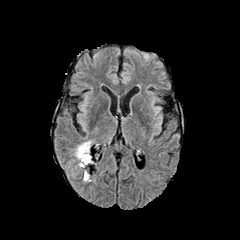
FLAIR MRI.
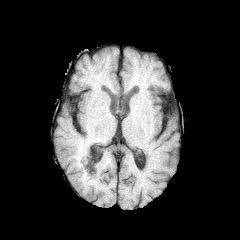
T1-weighted MRI.
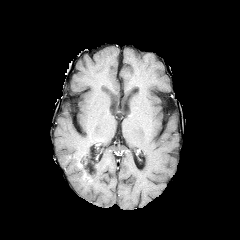
Same slice, post-contrast T1-weighted MR.
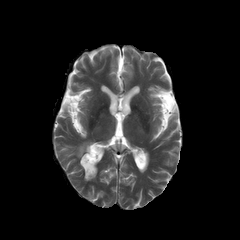
Same slice, T2-weighted magnetic resonance.
{"non-enhancing_tumor_core": ["(x1=80, y1=152, x2=90, y2=165)"], "edema": ["(x1=74, y1=141, x2=93, y2=167)"]}